CT slice.
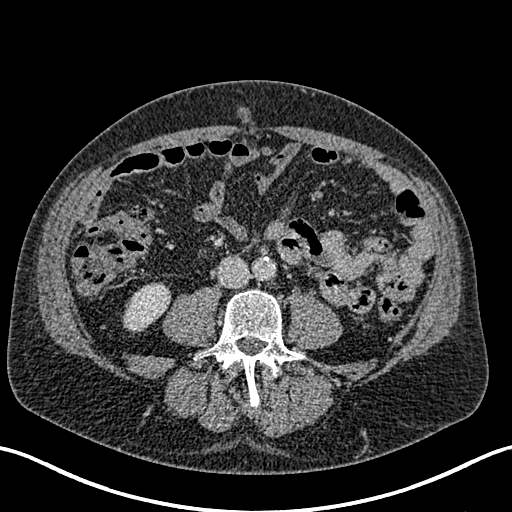

<segmentation>
  <kidney>left=125, top=284, right=167, bottom=329</kidney>
</segmentation>